FLAIR MRI.
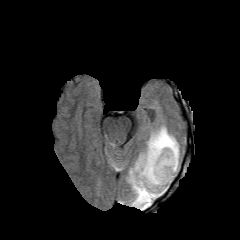
T1-weighted magnetic resonance.
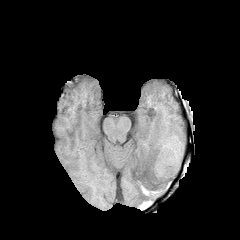
Post-contrast T1-weighted MR image.
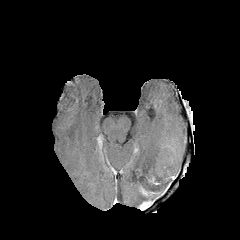
T2-weighted MRI.
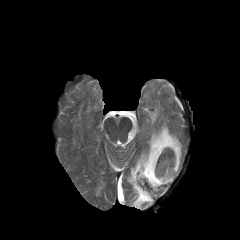
Brain.
- non-enhancing tumor core: (x1=138, y1=189, x2=153, y2=206)
- edema: (x1=127, y1=125, x2=181, y2=208)